Image width 407 mm, Abdomen, 512x512, Computed tomography

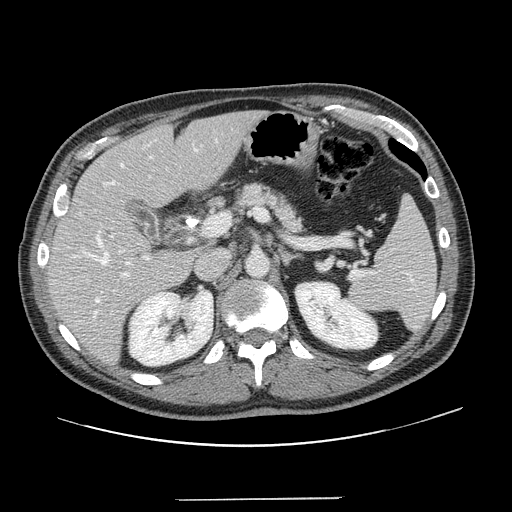
pancreas:
  - bbox=[230, 179, 309, 237]